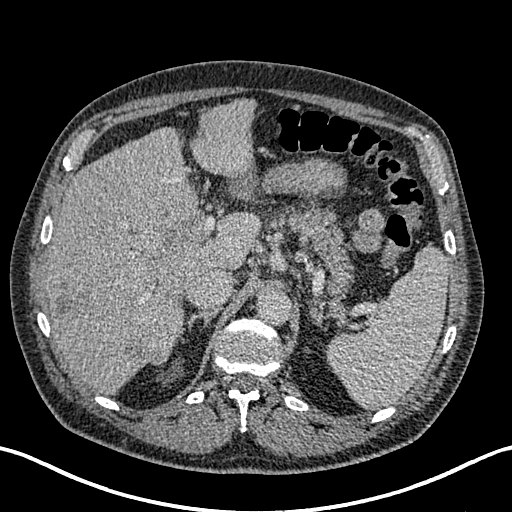
CT slice
Focal liver lesion: bounding box {"x1": 54, "y1": 281, "x2": 92, "y2": 316}, {"x1": 145, "y1": 219, "x2": 197, "y2": 281}, {"x1": 125, "y1": 335, "x2": 159, "y2": 363}.
Liver: bounding box {"x1": 192, "y1": 99, "x2": 255, "y2": 200}, {"x1": 46, "y1": 127, "x2": 260, "y2": 394}.